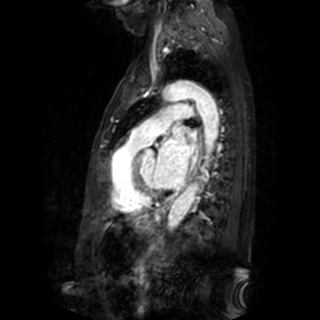 Magnetic resonance
Left atrium: box=[156, 125, 193, 187].